512x512. Lower abdomen. Slice index 69. CT.
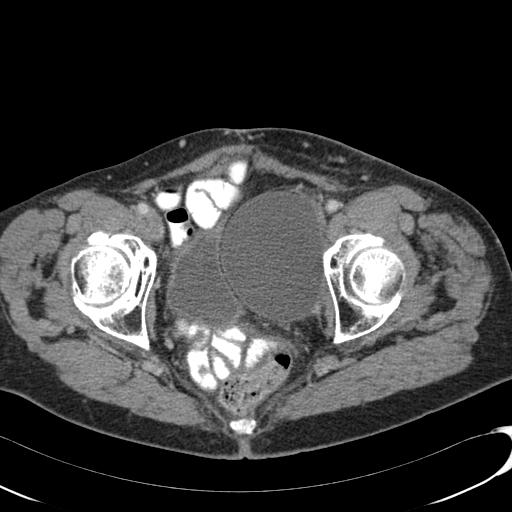
<segmentation>
  <urinary_bladder>x1=191 y1=165 x2=228 y2=182, x1=166 y1=210 x2=246 y2=328</urinary_bladder>
</segmentation>